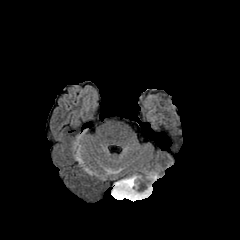
FLAIR MR.
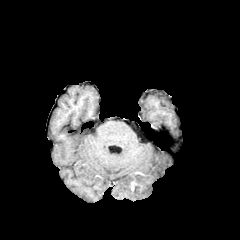
T1-weighted MR.
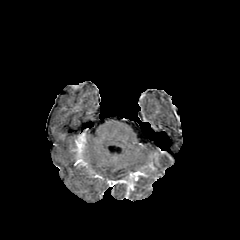
Post-contrast T1-weighted MRI.
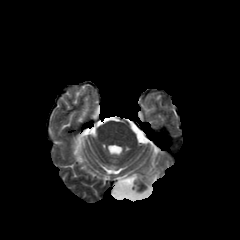
T2-weighted magnetic resonance.
2 non-enhancing tumor core regions are bounded by [119,184,126,195], [128,180,140,197]. The edema is bounded by [112,182,151,201]. The enhancing tumor is at [115,174,137,196].